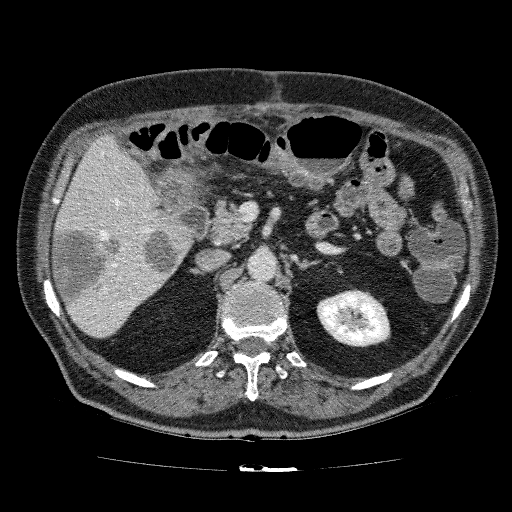

Abdomen. 512x512 px. CT slice.
liver: (54, 133, 192, 338) | kidney: (317, 290, 389, 346) | liver lesion: (140, 228, 184, 279), (52, 226, 128, 307)